Slice index 110. Brain. Field of view 240 mm wide, 1.00 mm slice spacing.
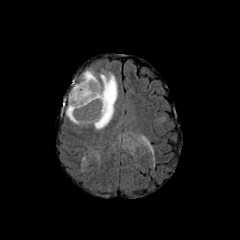
FLAIR MR.
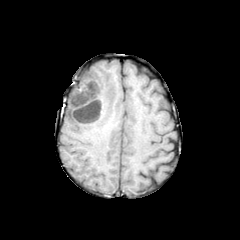
T1-weighted MR image.
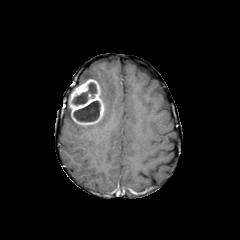
Same slice, post-contrast T1-weighted MRI.
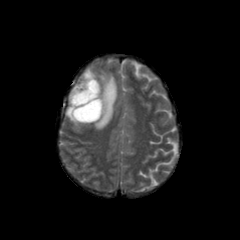
T2-weighted MR image.
The enhancing tumor is located at (x1=69, y1=79, x2=103, y2=124). 2 non-enhancing tumor core regions are bounded by (x1=73, y1=100, x2=100, y2=122), (x1=72, y1=82, x2=96, y2=105). 2 edema regions are bounded by (x1=66, y1=106, x2=80, y2=125), (x1=72, y1=70, x2=117, y2=129).